Field of view 240x240 mm. Slice 38/155. Head.
FLAIR magnetic resonance.
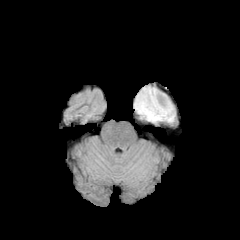
T1-weighted MR.
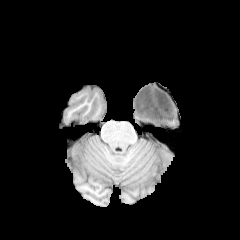
Post-contrast T1-weighted MR image.
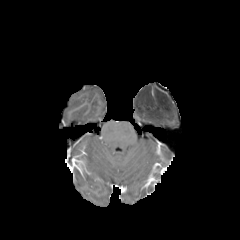
T2-weighted MR.
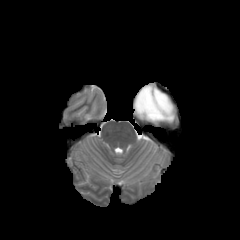
{
  "non-enhancing_tumor_core": [
    "136:86:172:121"
  ],
  "edema": [
    "134:99:159:124",
    "160:106:175:123"
  ]
}